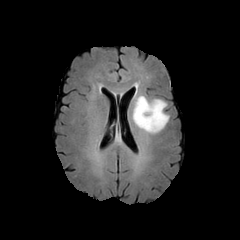
FLAIR magnetic resonance.
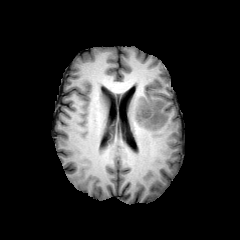
T1-weighted MR image.
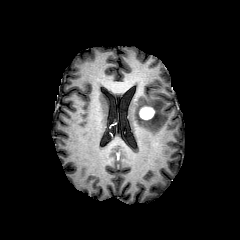
Post-contrast T1-weighted MR.
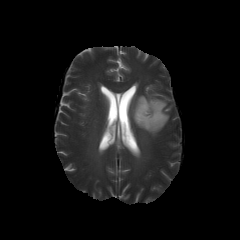
T2-weighted MRI.
Head
The edema lies within <bbox>132, 83, 169, 134</bbox>. The enhancing tumor lies within <bbox>138, 105, 155, 120</bbox>.